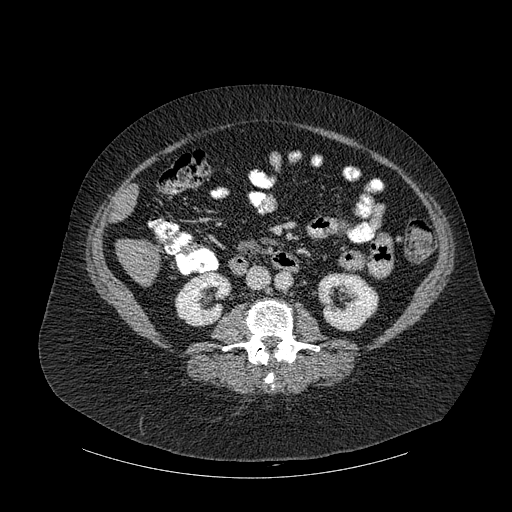
Computed tomography.

- bone: {"x1": 222, "y1": 300, "x2": 319, "y2": 364}, {"x1": 265, "y1": 373, "x2": 273, "y2": 383}
- liver: {"x1": 112, "y1": 184, "x2": 138, "y2": 222}, {"x1": 115, "y1": 239, "x2": 160, "y2": 286}
- kidney: {"x1": 176, "y1": 272, "x2": 229, "y2": 325}, {"x1": 319, "y1": 274, "x2": 377, "y2": 330}